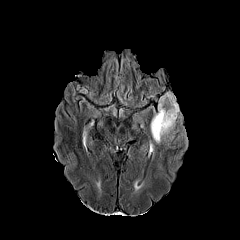
FLAIR magnetic resonance.
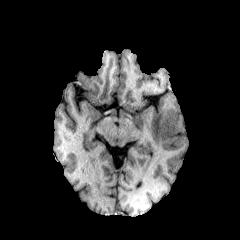
T1-weighted MR of the same slice.
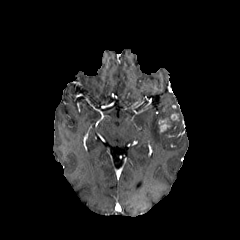
Post-contrast T1-weighted MR image of the same slice.
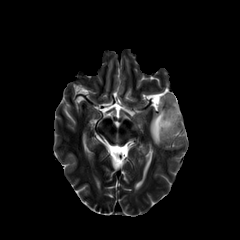
T2-weighted magnetic resonance of the same slice.
enhancing tumor: (left=171, top=113, right=179, bottom=120), (left=158, top=116, right=171, bottom=135) | edema: (left=150, top=93, right=185, bottom=145)